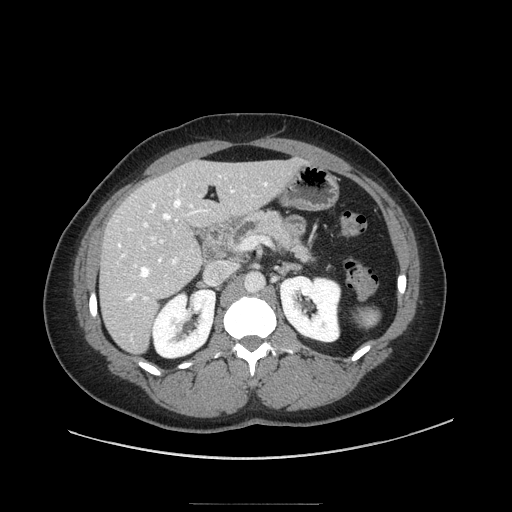

CT scan slice

The pancreas is at (223,209,318,267).